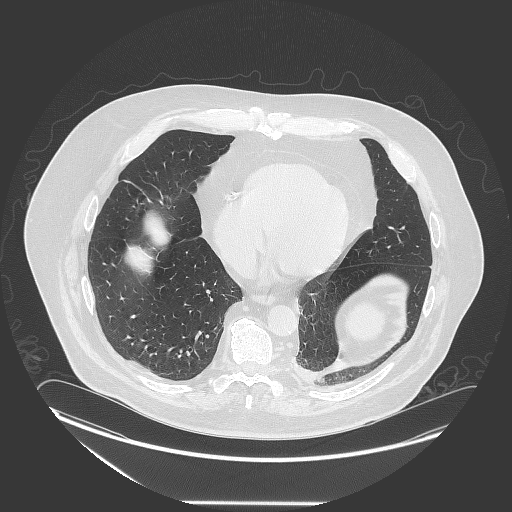 CT. 512x512.
- lung tumor: [x1=294, y1=350, x2=336, y2=378]